FLAIR MR.
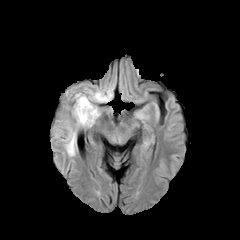
T1-weighted MRI.
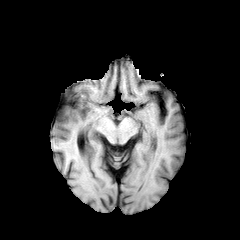
Post-contrast T1-weighted magnetic resonance.
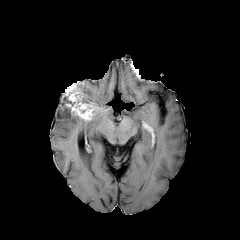
T2-weighted magnetic resonance.
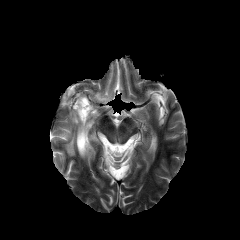
Brain
2 non-enhancing tumor core regions are located at {"x1": 62, "y1": 96, "x2": 75, "y2": 106}, {"x1": 77, "y1": 82, "x2": 93, "y2": 103}. 2 edema regions are bounded by {"x1": 54, "y1": 104, "x2": 100, "y2": 155}, {"x1": 81, "y1": 86, "x2": 113, "y2": 105}. The enhancing tumor appears at {"x1": 64, "y1": 84, "x2": 95, "y2": 120}.